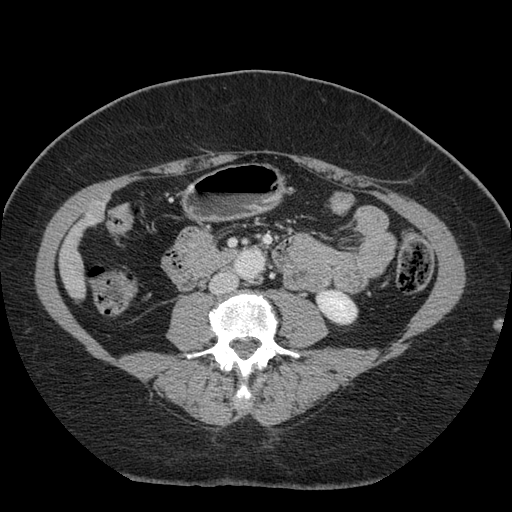 CT slice. Abdomen. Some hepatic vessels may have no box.
{
  "liver_tumor": [
    "87 204 99 217"
  ]
}